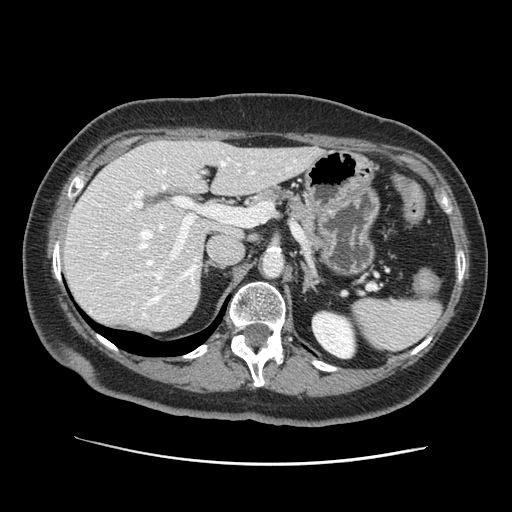

CT slice, 512x512

The spleen is located at left=352, top=299, right=441, bottom=350.